32x47 px, MR, Medial temporal lobe

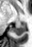
* posterior hippocampus: [x1=12, y1=23, x2=25, y2=35]